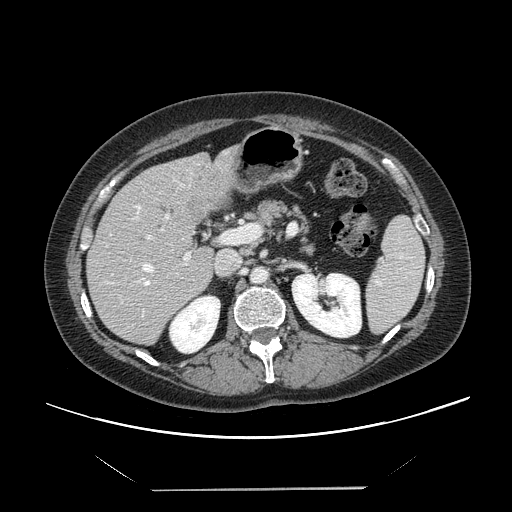
512x512 | Computed tomography | Liver
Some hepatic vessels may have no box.
13 hepatic vessel regions appear at bbox(183, 252, 191, 265); bbox(104, 281, 114, 283); bbox(142, 309, 144, 316); bbox(145, 234, 153, 239); bbox(132, 204, 142, 220); bbox(135, 262, 154, 286); bbox(216, 250, 240, 272); bbox(160, 228, 163, 231); bbox(109, 234, 111, 235); bbox(221, 224, 260, 243); bbox(121, 300, 122, 302); bbox(164, 214, 169, 220); bbox(182, 237, 184, 239). The liver tumor is located at bbox(186, 194, 219, 217).